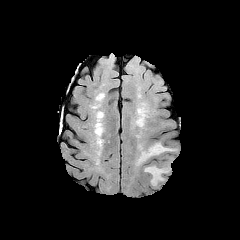
FLAIR MR image.
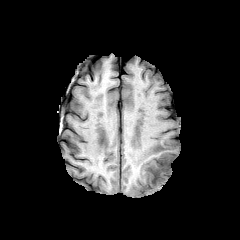
T1-weighted MR image of the same slice.
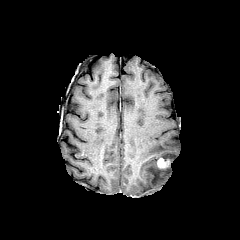
Same slice, post-contrast T1-weighted MR.
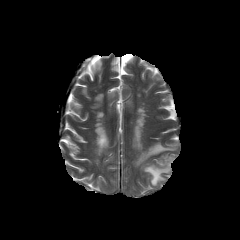
T2-weighted MR image of the same slice.
Brain
{"enhancing_tumor": ["156,157,170,170"], "edema": ["137,143,175,164", "144,165,169,185"]}